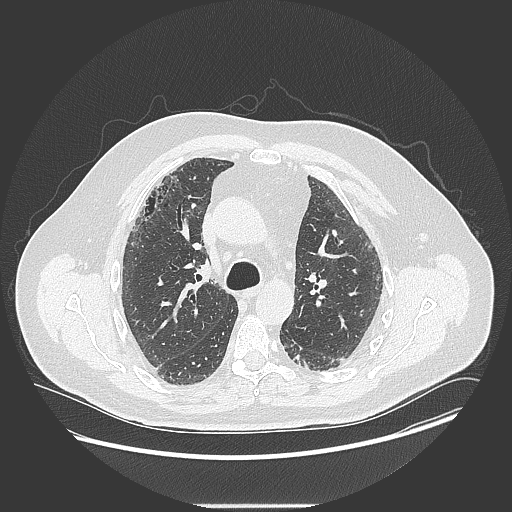

CT, Chest
Findings:
- lung tumor: (279,330,308,368)